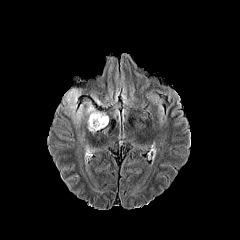
FLAIR MR.
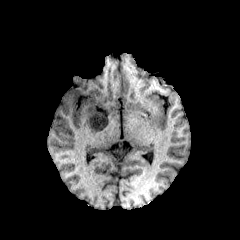
T1-weighted MR.
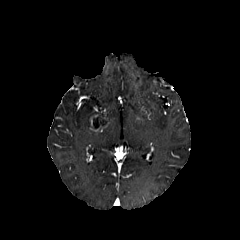
Post-contrast T1-weighted MRI.
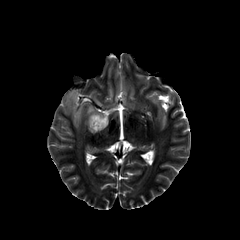
T2-weighted magnetic resonance.
Head
Non-enhancing tumor core: {"x1": 93, "y1": 113, "x2": 108, "y2": 129}.
Edema: {"x1": 62, "y1": 89, "x2": 99, "y2": 129}, {"x1": 91, "y1": 86, "x2": 120, "y2": 107}.